Abdomen, CT, Image size 512x512, Slice 11/139

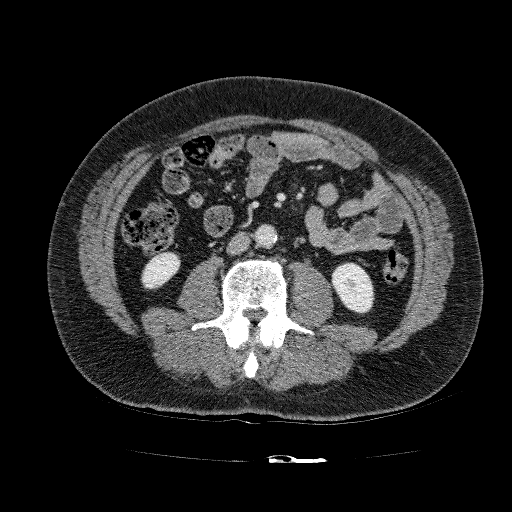
Annotated regions:
• kidney: 332,263,373,312; 142,252,179,288